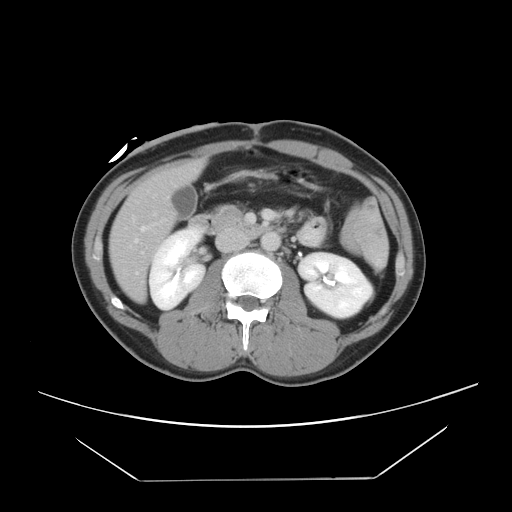
CT scan slice. 512x512 px.
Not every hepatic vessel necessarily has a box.
<segmentation>
  <hepatic_vessel>l=134, t=239, r=138, b=241; l=141, t=223, r=158, b=231; l=164, t=197, r=168, b=198; l=141, t=252, r=143, b=253; l=192, t=169, r=195, b=170; l=135, t=272, r=137, b=273; l=152, t=256, r=153, b=260; l=153, t=194, r=155, b=197; l=153, t=212, r=156, b=215; l=131, t=215, r=134, b=220; l=172, t=183, r=175, b=185</hepatic_vessel>
</segmentation>